FLAIR magnetic resonance.
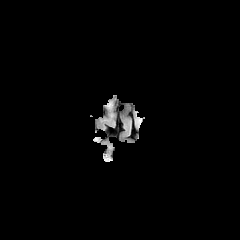
T1-weighted magnetic resonance.
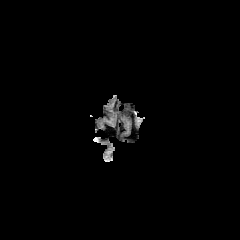
Post-contrast T1-weighted MR.
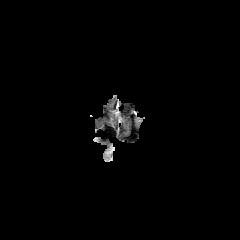
T2-weighted MRI.
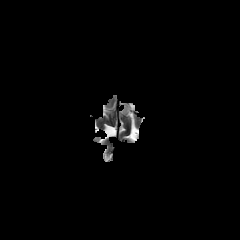
Head
The edema is located at (105, 102, 113, 121).